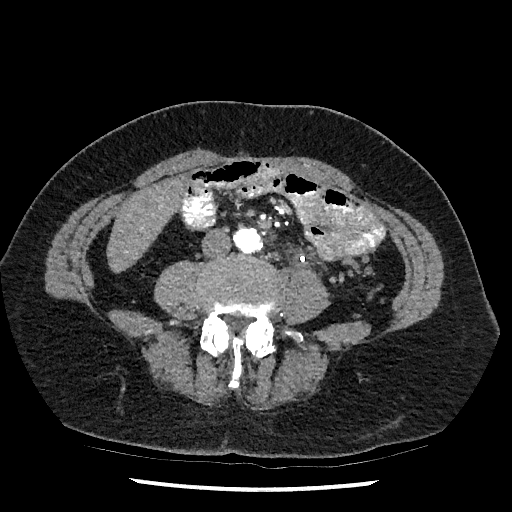

512x512, Liver, CT image
The liver is located at (106,178,183,271).